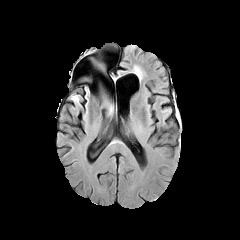
FLAIR MR.
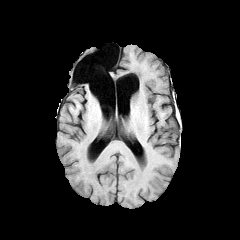
T1-weighted MR.
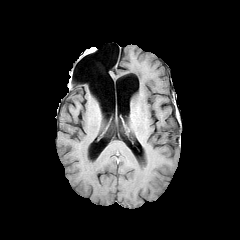
Same slice, post-contrast T1-weighted MR image.
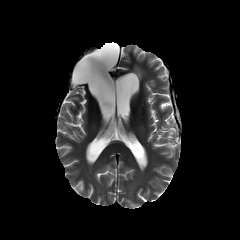
T2-weighted MR of the same slice.
Head
Edema — <bbox>71, 95, 80, 102</bbox>.